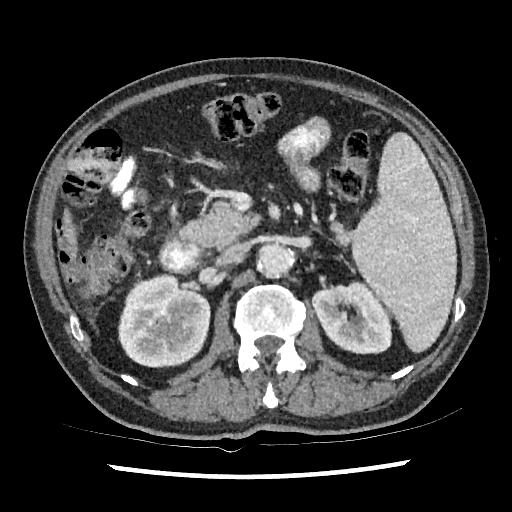
CT scan slice, 512x512 px
Kidney: x1=312, y1=283, x2=391, y2=353; x1=119, y1=275, x2=209, y2=366.
Liver: x1=63, y1=210, x2=76, y2=256; x1=65, y1=270, x2=73, y2=280.